35x51; Magnetic resonance; Hippocampus 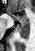
Annotated regions:
* anterior hippocampus: (8,11,28,22)
* posterior hippocampus: (17,23,29,38)